Magnetic resonance, Slice index 9, Medial temporal lobe

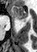 The anterior hippocampus is at 9, 5, 26, 21.